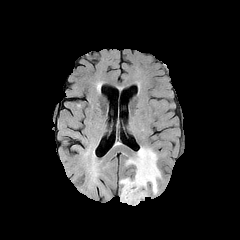
FLAIR magnetic resonance.
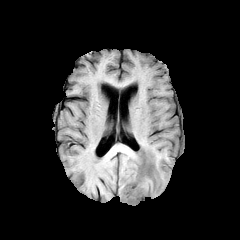
T1-weighted magnetic resonance of the same slice.
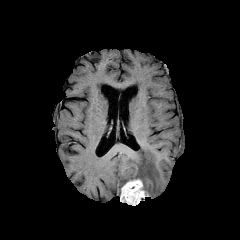
Post-contrast T1-weighted MR image.
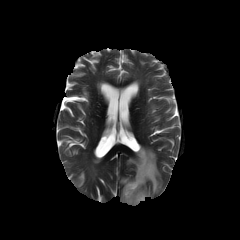
Same slice, T2-weighted MR image.
The enhancing tumor is at 120, 178, 148, 204. The edema appears at 126, 146, 161, 194.